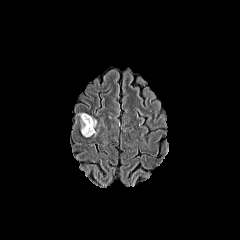
FLAIR MR image.
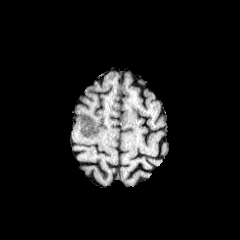
T1-weighted MRI.
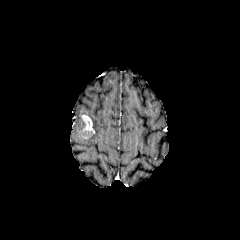
Post-contrast T1-weighted MR image.
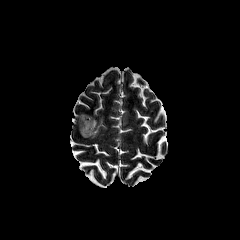
T2-weighted MRI.
The edema is bounded by (76, 113, 99, 136). The non-enhancing tumor core appears at (79, 121, 94, 137). The enhancing tumor is at (82, 115, 94, 132).